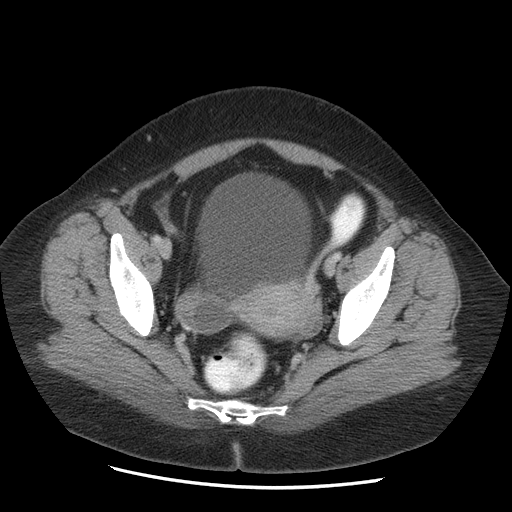

CT slice; Pelvis; 512x512

The urinary bladder appears at box(195, 175, 311, 294).